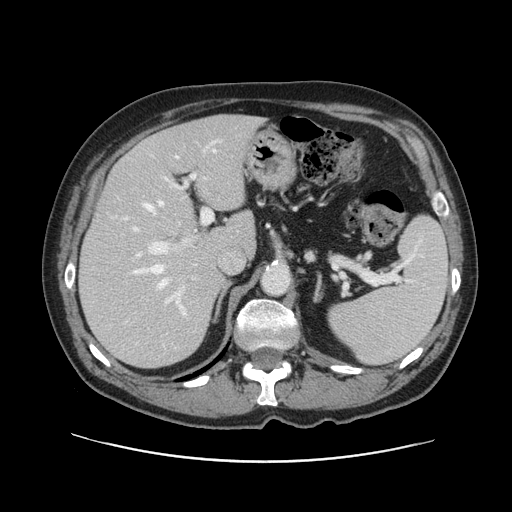
Abdomen. CT scan slice.
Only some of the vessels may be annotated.
Segmented structures:
- hepatic vessel (top 15 of 16): box(212, 149, 215, 152); box(150, 242, 168, 253); box(158, 279, 166, 287); box(158, 201, 162, 205); box(153, 212, 155, 214); box(175, 155, 178, 158); box(192, 173, 194, 176); box(133, 227, 137, 230); box(173, 185, 177, 187); box(211, 140, 220, 144); box(137, 253, 140, 256); box(165, 178, 167, 180); box(133, 265, 162, 273); box(142, 203, 152, 210); box(165, 291, 185, 313)